38x52. Magnetic resonance.

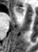

The anterior hippocampus lies within x1=15 y1=7 x2=23 y2=13.